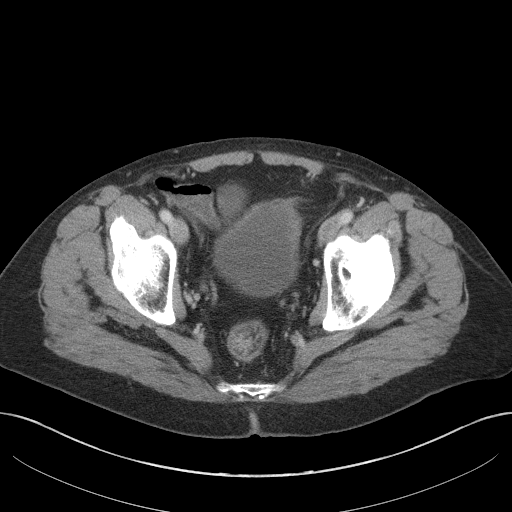
512x512 px, Lower abdomen, Computed tomography

* urinary bladder: (211, 201, 301, 297)